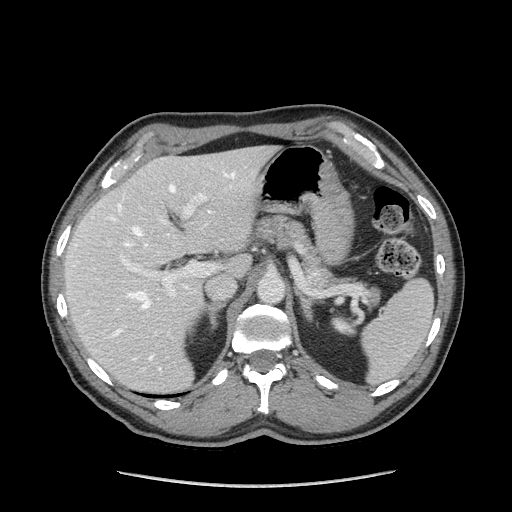 CT slice; 512x512 px

The pancreas appears at region(255, 215, 380, 305). The pancreatic tumor is located at region(308, 272, 322, 286).